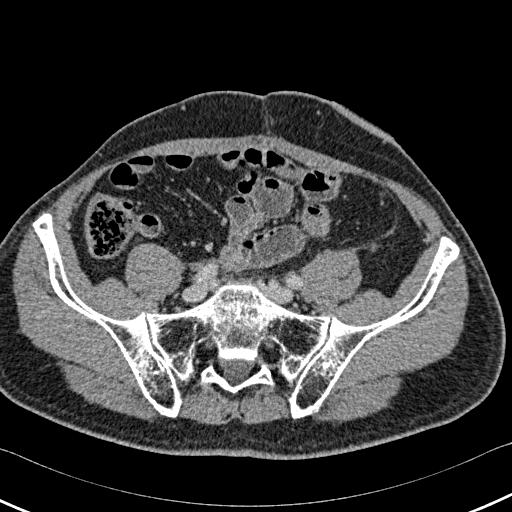 512x512 px. CT scan slice.
{"bone": ["(33,214,458,418)", "(201,364,273,392)"]}